CT slice | Abdomen 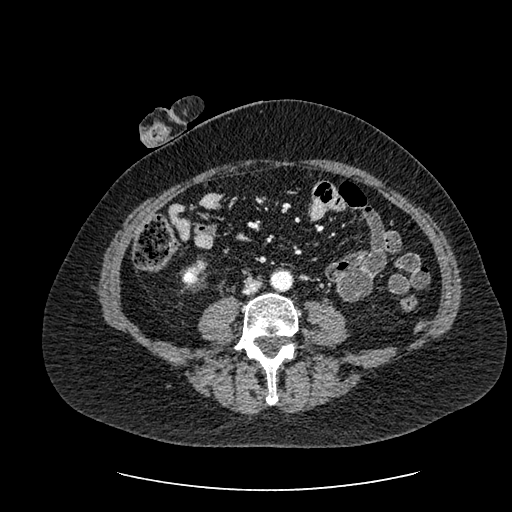
Kidney — 183 261 203 284.